FLAIR magnetic resonance.
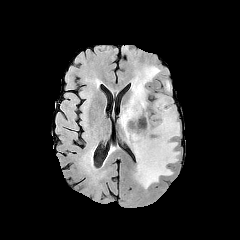
T1-weighted magnetic resonance.
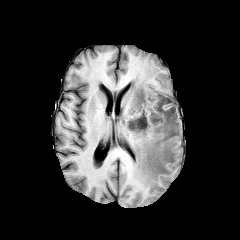
Post-contrast T1-weighted MRI.
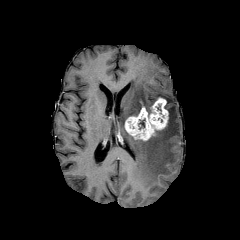
T2-weighted magnetic resonance.
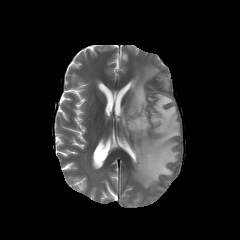
Edema = [119,66,179,188].
Enhancing tumor = [124,98,168,140].
Non-enhancing tumor core = [124,96,146,124], [146,104,155,116], [138,118,145,129], [148,105,173,139].